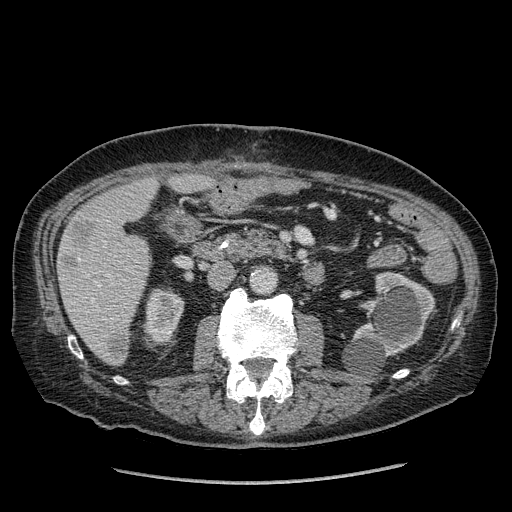

CT
{"liver_lesion": ["70, 220, 93, 243", "108, 333, 128, 358", "62, 254, 77, 265"], "kidney": ["145, 292, 183, 341", "353, 272, 434, 356"], "liver": ["58, 177, 158, 365", "170, 174, 214, 193"]}